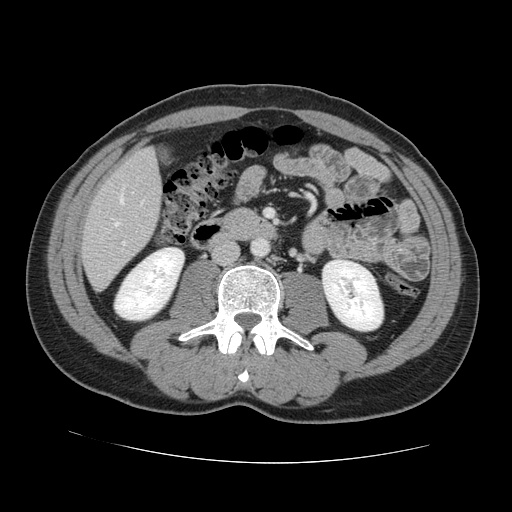 512x512; CT slice
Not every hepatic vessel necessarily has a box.
6 hepatic vessel regions appear at [109, 271, 112, 273], [119, 191, 123, 204], [140, 199, 143, 204], [114, 222, 118, 225], [122, 242, 125, 244], [123, 184, 126, 187].